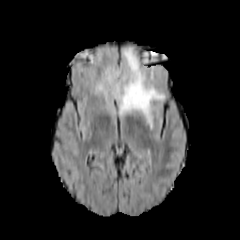
FLAIR MR image.
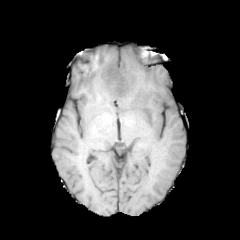
Same slice, T1-weighted MRI.
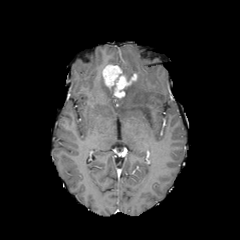
Same slice, post-contrast T1-weighted magnetic resonance.
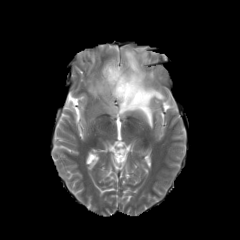
T2-weighted MRI of the same slice.
Brain; 240x240
Edema: bounding box (x1=91, y1=78, x2=106, y2=91), (x1=117, y1=49, x2=164, y2=128).
Non-enhancing tumor core: bounding box (x1=120, y1=85, x2=130, y2=101).
Enhancing tumor: bounding box (x1=102, y1=64, x2=136, y2=98).